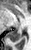

31x50 px. Hippocampus. MRI.

Posterior hippocampus at 7, 29, 21, 42.